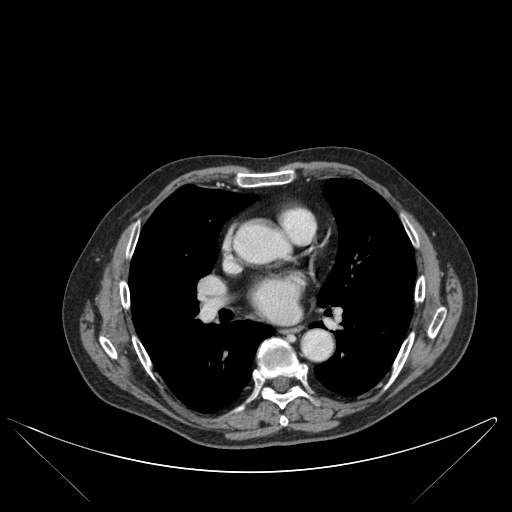
Computed tomography; Chest

bone: <bbox>126, 231, 137, 256</bbox>, <bbox>386, 333, 413, 387</bbox>, <bbox>120, 281, 129, 307</bbox>, <bbox>280, 416, 287, 425</bbox>, <bbox>253, 338, 308, 408</bbox>, <bbox>237, 170, 293, 186</bbox>, <bbox>415, 276, 424, 301</bbox>, <bbox>100, 337, 116, 358</bbox>, <bbox>406, 222, 417, 243</bbox>, <bbox>132, 337, 151, 375</bbox>, <bbox>428, 307, 445, 337</bbox> | lung: <bbox>129, 184, 273, 412</bbox>, <bbox>310, 322, 323, 326</bbox>, <bbox>314, 178, 415, 396</bbox>